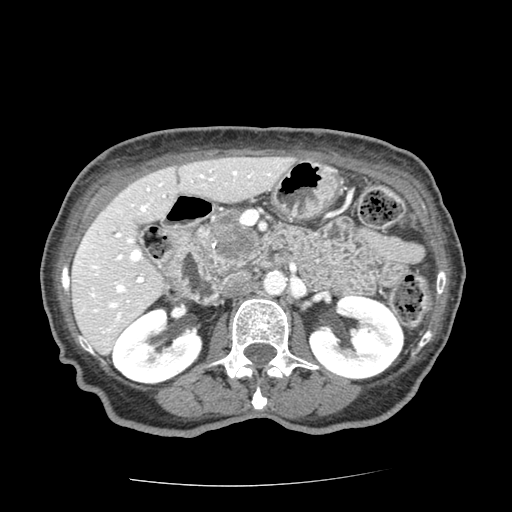 Computed tomography, 512x512
pancreas:
  - {"x1": 195, "y1": 221, "x2": 260, "y2": 276}
pancreatic_tumor:
  - {"x1": 209, "y1": 211, "x2": 257, "y2": 261}